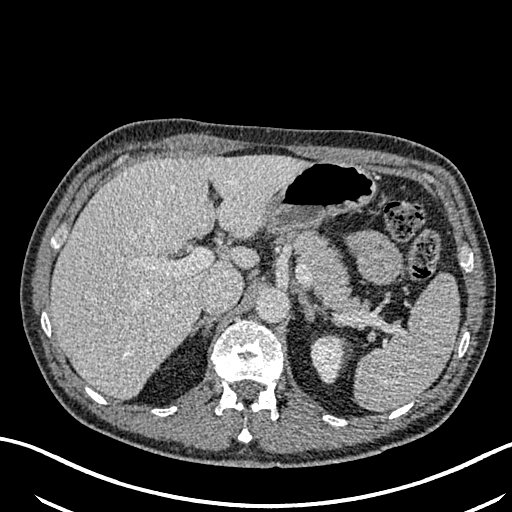

CT; Image size 512x512; Abdomen
<segmentation>
  <hepatic_lesion>149 289 157 302, 204 197 213 208</hepatic_lesion>
  <kidney>312 338 341 379</kidney>
  <liver>51 155 306 398</liver>
</segmentation>